FLAIR magnetic resonance.
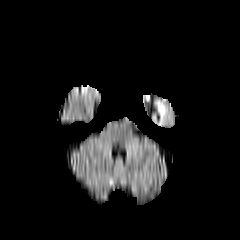
T1-weighted MR image.
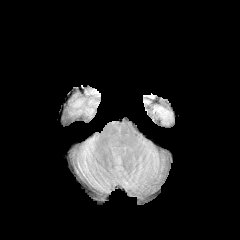
Post-contrast T1-weighted magnetic resonance.
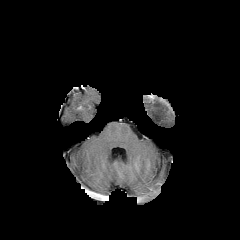
T2-weighted MR image.
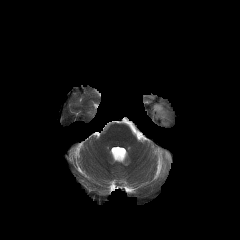
240x240 px
The edema appears at x1=158 y1=104 x2=165 y2=122.